FLAIR MR.
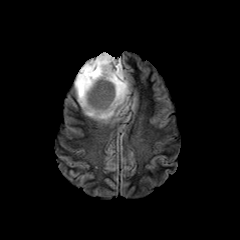
T1-weighted magnetic resonance.
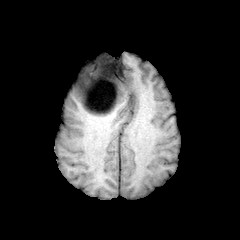
Post-contrast T1-weighted MR image.
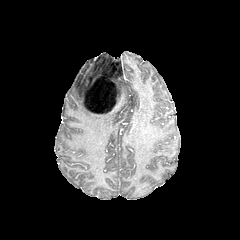
T2-weighted magnetic resonance.
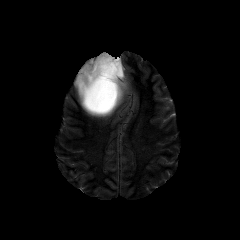
Head.
Non-enhancing tumor core — 79 56 126 113.
Edema — 74 53 131 121.